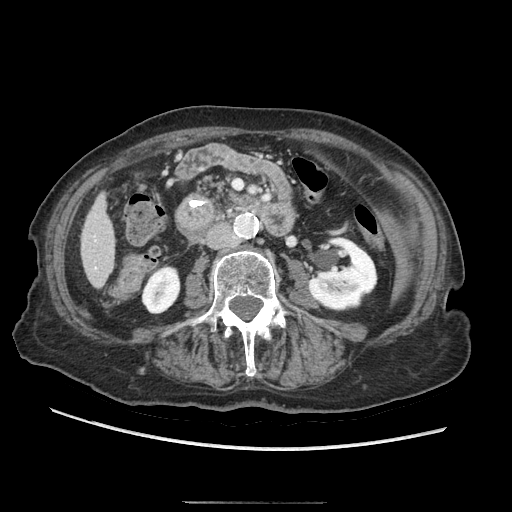 CT, Abdomen
Segmented structures:
• pancreas: [197, 177, 234, 210]